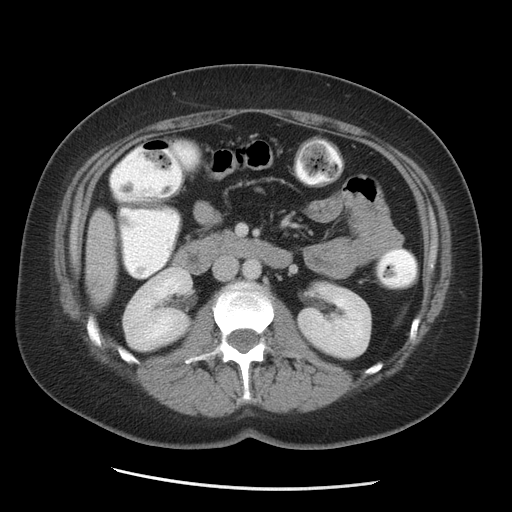
512x512 px. Abdomen. CT slice. liver: 86, 211, 115, 300 | kidney: 124, 268, 189, 349; 298, 284, 369, 357